CT 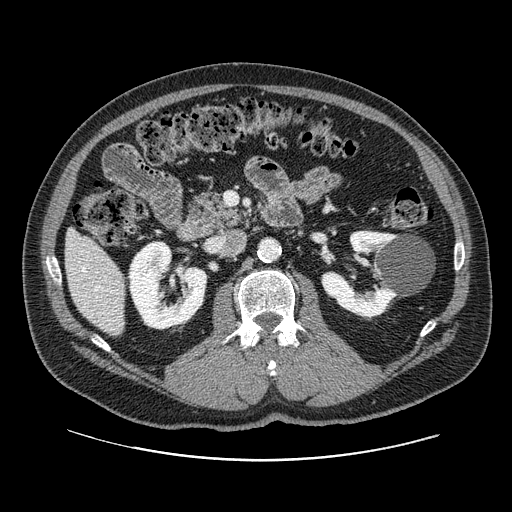 {"pancreas": ["left=187, top=192, right=243, bottom=233"]}